FLAIR magnetic resonance.
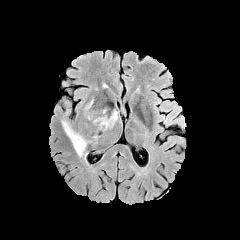
T1-weighted MR.
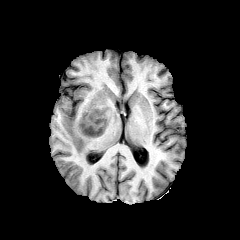
Post-contrast T1-weighted MRI.
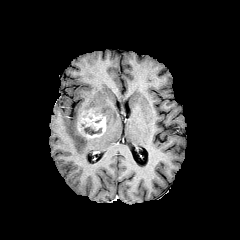
T2-weighted MR.
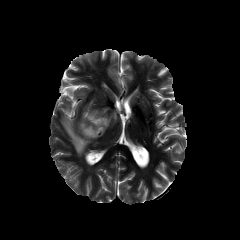
Brain
edema:
  - 106 109 119 128
  - 61 117 91 157
enhancing_tumor:
  - 78 109 106 138
non-enhancing_tumor_core:
  - 84 127 102 135